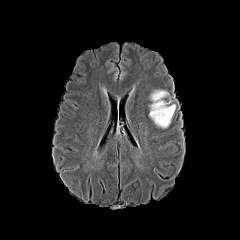
FLAIR magnetic resonance.
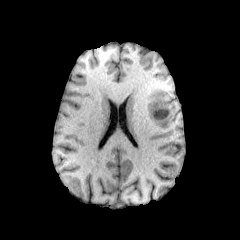
T1-weighted magnetic resonance.
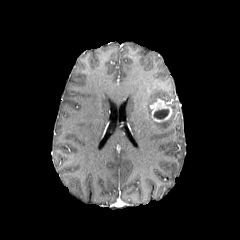
Same slice, post-contrast T1-weighted MRI.
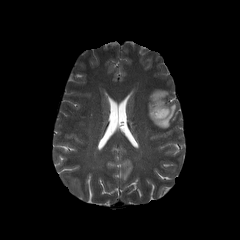
T2-weighted MRI.
enhancing_tumor:
  - <box>148,98,172,122</box>
edema:
  - <box>148,89,170,101</box>
  - <box>153,104,176,128</box>
non-enhancing_tumor_core:
  - <box>154,109,169,118</box>